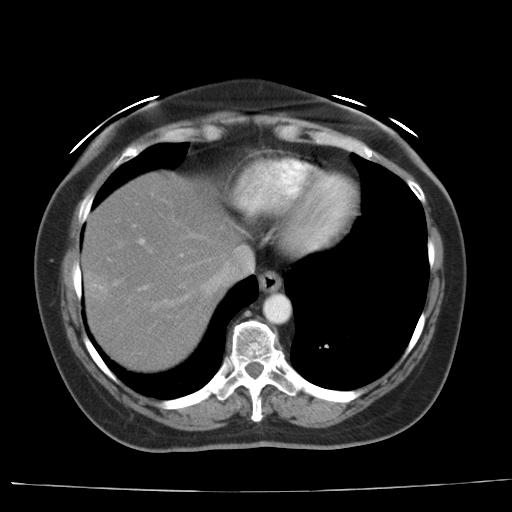

CT image. Abdomen. 512x512.

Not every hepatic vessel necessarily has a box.
{
  "hepatic_vessel": [
    "140 239 143 243"
  ]
}